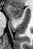
MRI, Hippocampus
Anterior hippocampus — x1=9, y1=6, x2=23, y2=18.